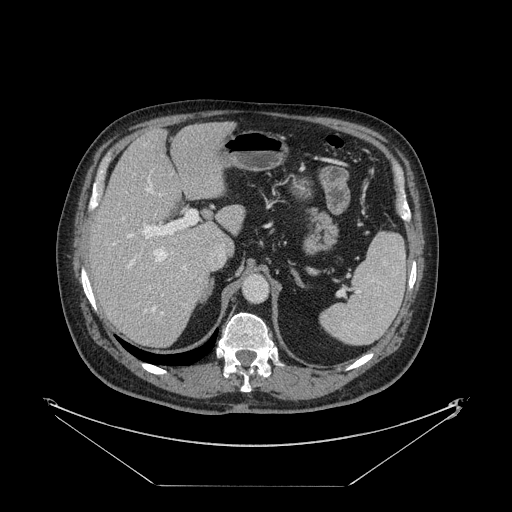 Computed tomography
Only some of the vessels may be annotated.
Hepatic vessel: region(127, 234, 131, 236); region(144, 225, 150, 232); region(147, 234, 151, 236); region(150, 307, 154, 310); region(160, 312, 162, 313); region(126, 263, 131, 267).